Abdomen | CT 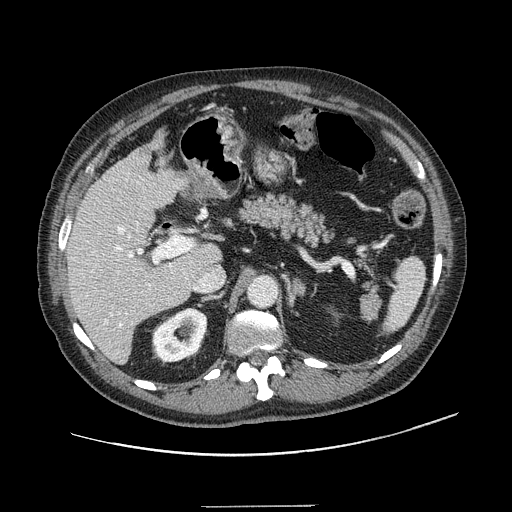
pancreas:
  - <box>236,193,335,247</box>